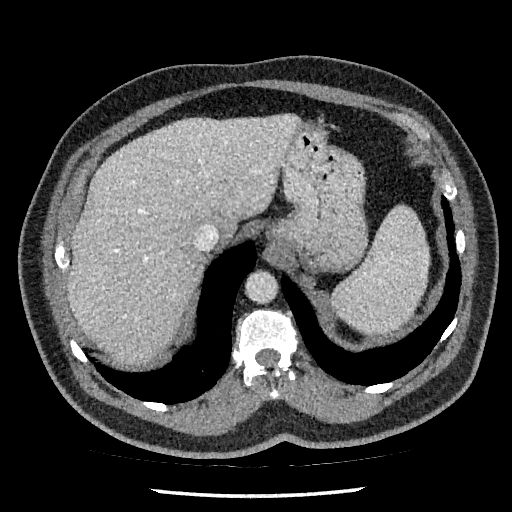 Liver. CT slice. Liver: [x1=68, y1=115, x2=297, y2=363].